Head. Slice 106/155.
FLAIR MRI.
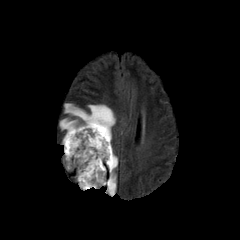
T1-weighted MR image.
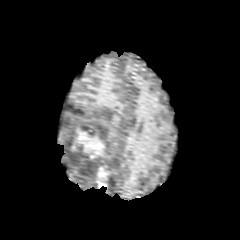
Post-contrast T1-weighted magnetic resonance.
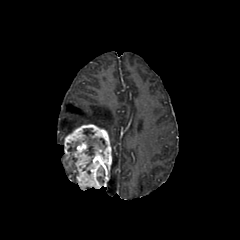
T2-weighted MR image.
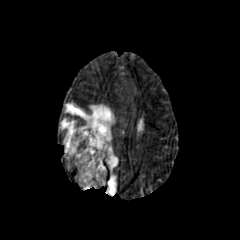
• edema: <box>105,150,117,196</box>, <box>60,103,115,138</box>
• non-enhancing tumor core: <box>82,161,94,175</box>
• enhancing tumor: <box>62,123,112,190</box>